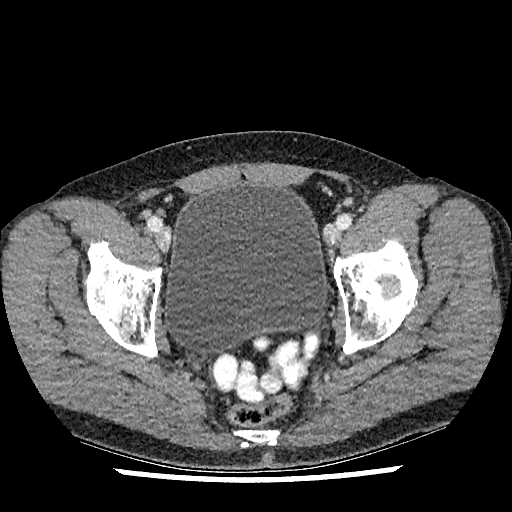 Lower abdomen, CT
The urinary bladder is at <box>164,184,327,356</box>.